Slice index 111
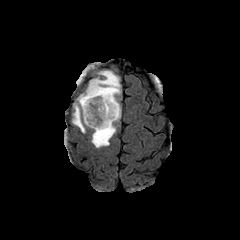
FLAIR magnetic resonance.
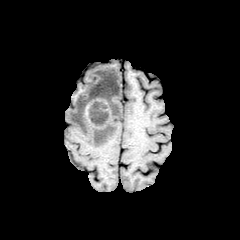
Same slice, T1-weighted MR image.
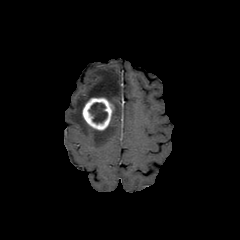
Post-contrast T1-weighted magnetic resonance.
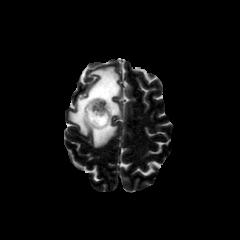
Same slice, T2-weighted MRI.
edema:
  - box(70, 66, 120, 148)
enhancing_tumor:
  - box(82, 97, 114, 130)
non-enhancing_tumor_core:
  - box(89, 103, 107, 123)